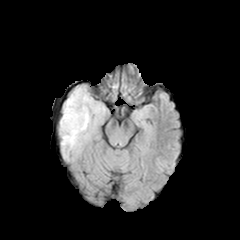
FLAIR MR.
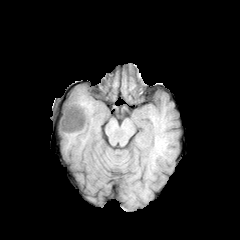
T1-weighted MR image.
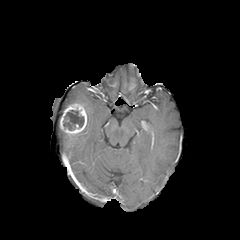
Same slice, post-contrast T1-weighted MR image.
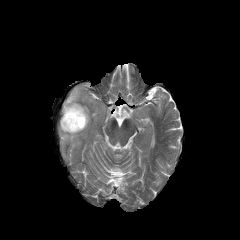
T2-weighted MRI.
Head | Image size 240x240
• non-enhancing tumor core: region(63, 110, 84, 130)
• edema: region(60, 86, 107, 160)
• enhancing tumor: region(60, 103, 86, 135)